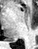
Magnetic resonance. posterior_hippocampus:
  - (13,39,16,41)